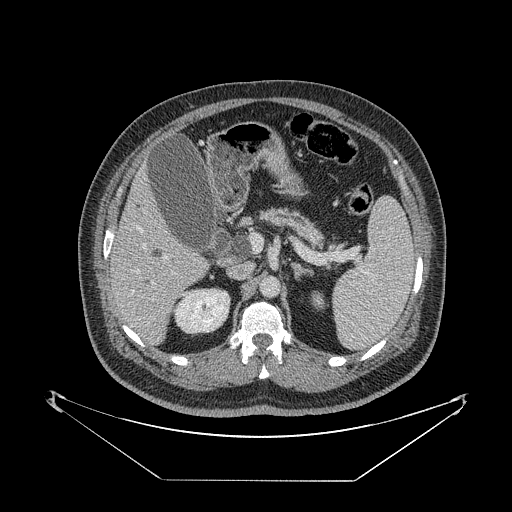 Computed tomography | Image size 512x512
Pancreas: bbox(261, 208, 324, 247).